Image width 240 mm; Slice 69 of 155; Image size 240x240
FLAIR MR image.
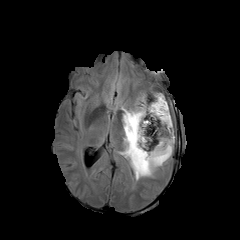
T1-weighted MR image.
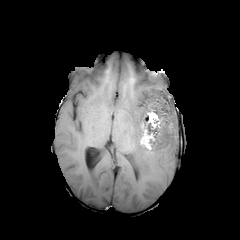
Post-contrast T1-weighted magnetic resonance.
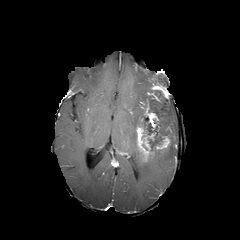
T2-weighted MR.
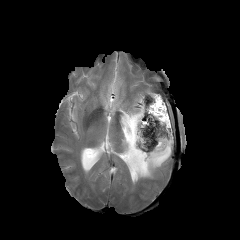
2 non-enhancing tumor core regions appear at [138,102,169,155], [134,142,142,158]. 2 enhancing tumor regions are located at [136,127,147,161], [156,137,169,149]. The edema is located at [102,74,175,183].